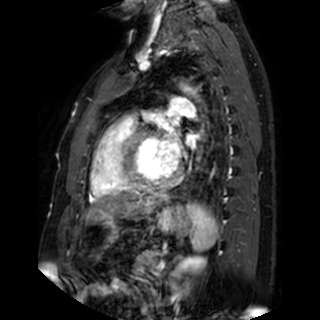
MR | Heart
Segmented structures:
* left atrium: [167,110,178,119], [186,134,195,148], [165,130,180,162]